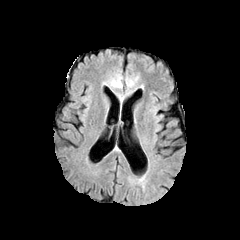
FLAIR MR.
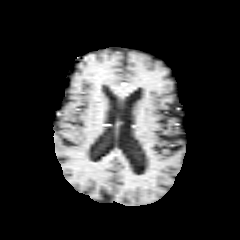
T1-weighted magnetic resonance of the same slice.
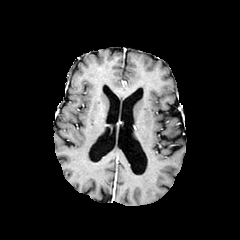
Post-contrast T1-weighted MR of the same slice.
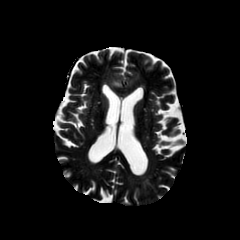
T2-weighted magnetic resonance.
Image size 240x240; Brain
{"edema": ["(x1=138, y1=174, x2=146, y2=187)"]}